Slice index 84, 240x240, Brain
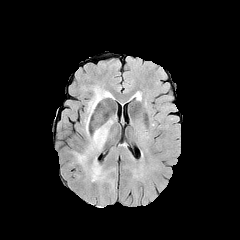
FLAIR MR.
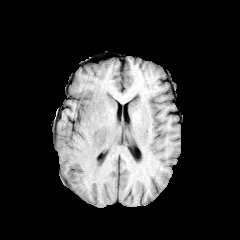
T1-weighted MRI of the same slice.
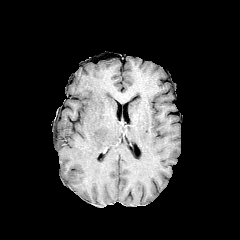
Post-contrast T1-weighted MR image.
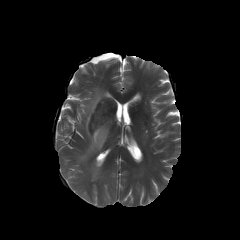
T2-weighted MR image of the same slice.
{"edema": ["(84, 85, 113, 136)", "(91, 159, 107, 181)", "(76, 120, 112, 168)"]}